Computed tomography; 512x512

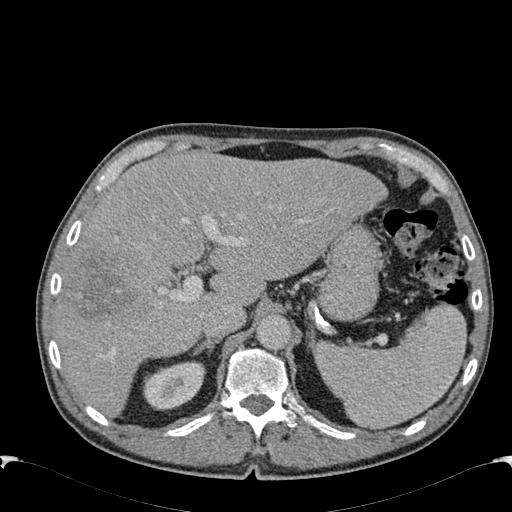 <segmentation>
  <liver_lesion>(62, 246, 136, 322)</liver_lesion>
  <kidney>(144, 362, 204, 408)</kidney>
  <liver>(55, 153, 385, 416)</liver>
</segmentation>